FLAIR MR image.
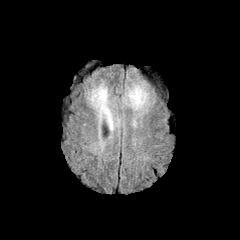
T1-weighted MRI.
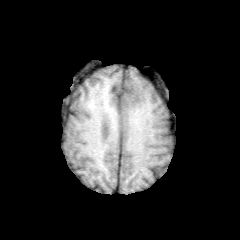
Post-contrast T1-weighted MR image.
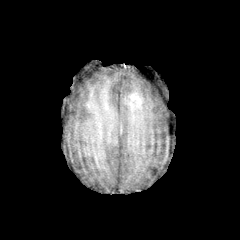
T2-weighted MRI.
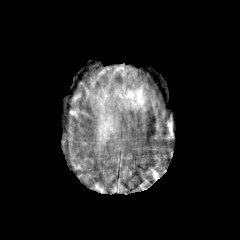
Head; 240x240 px
<segmentation>
  <enhancing_tumor>region(128, 92, 141, 108)</enhancing_tumor>
  <edema>region(91, 86, 113, 131); region(122, 85, 146, 110)</edema>
</segmentation>